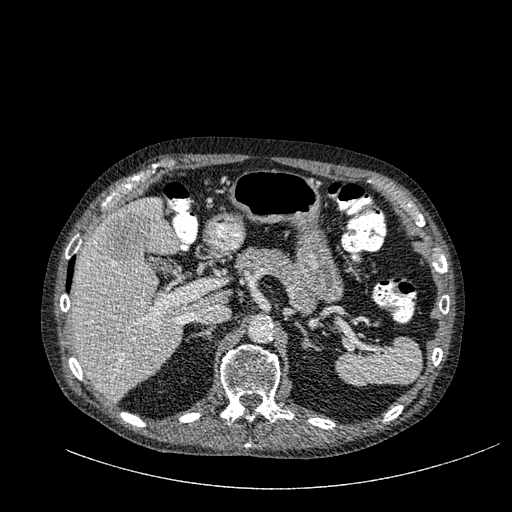 CT.
focal_liver_lesion:
  - bbox=[104, 210, 153, 262]
liver:
  - bbox=[71, 198, 232, 400]